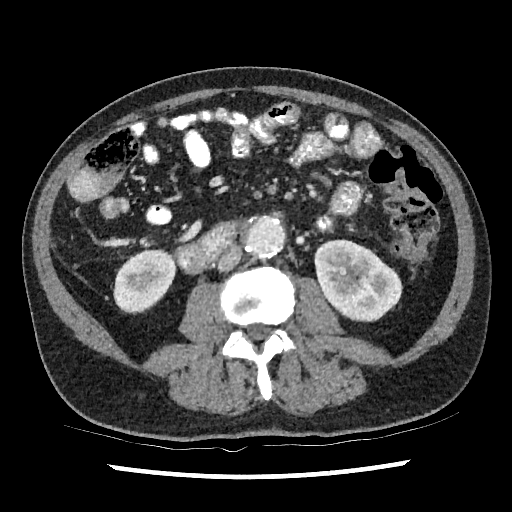 CT; Image size 512x512
2 kidney regions appear at (315, 240, 401, 320), (114, 250, 175, 311).